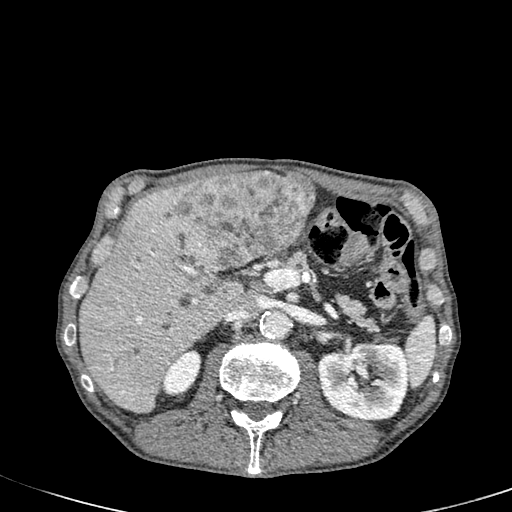

Liver, CT slice

Liver lesion = 175,172,314,270.
Liver = 79,182,243,412.
Kidney = 163,351,199,393; 320,345,409,419.